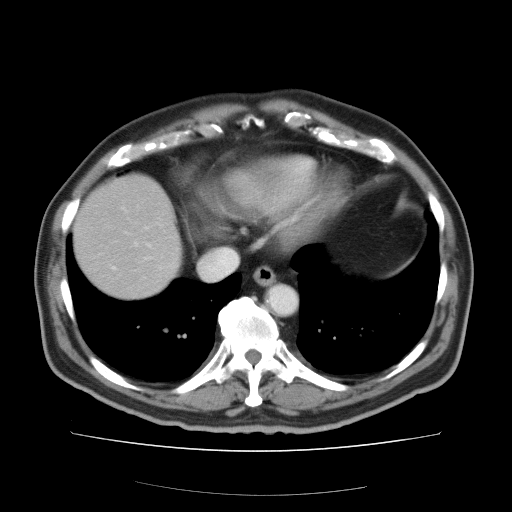
CT image
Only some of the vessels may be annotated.
The hepatic vessel is bounded by <bbox>112, 266, 114, 268</bbox>.